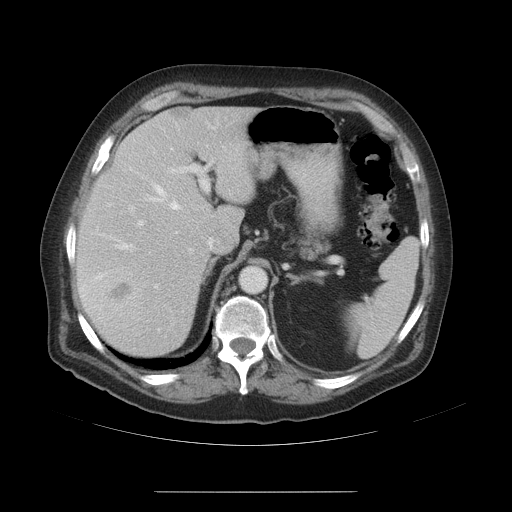

Computed tomography. Liver. 512x512 px.
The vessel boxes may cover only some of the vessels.
Segmented structures:
- liver tumor: 79:268:142:323
- hepatic vessel: 108:203:110:205, 209:126:214:128, 130:206:133:210, 149:185:164:201, 167:165:208:190, 170:201:180:209, 138:220:143:225, 212:158:213:160, 155:284:157:287, 189:248:191:251, 112:238:119:241, 115:242:133:250, 101:234:104:235